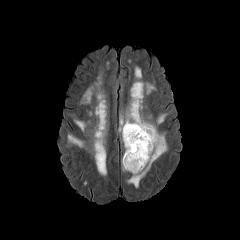
FLAIR magnetic resonance.
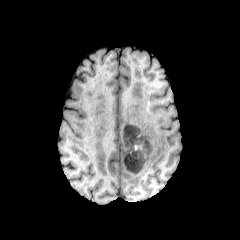
T1-weighted MRI.
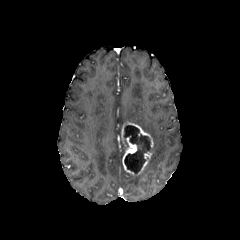
Post-contrast T1-weighted magnetic resonance.
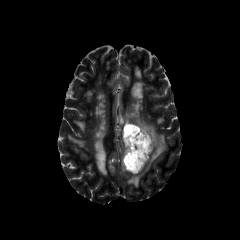
T2-weighted MRI of the same slice.
Head, Image size 240x240
edema:
  - (145,82,154,94)
  - (93,93,107,175)
  - (157,114,167,123)
  - (118,67,167,188)
  - (74,120,85,132)
  - (68,135,83,148)
  - (79,87,93,104)
non-enhancing_tumor_core:
  - (123,125,153,175)
enhancing_tumor:
  - (138,150,152,174)
  - (121,122,153,148)
  - (122,137,137,174)